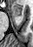

MRI slice | Hippocampus

The anterior hippocampus appears at (left=11, top=5, right=22, bottom=15).